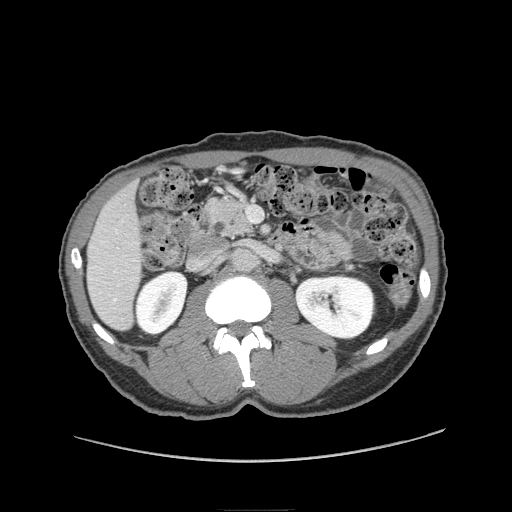
CT image

pancreas: x1=206 y1=198 x2=252 y2=237